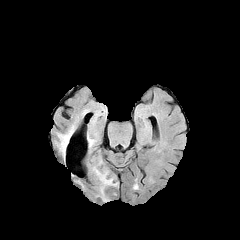
FLAIR magnetic resonance.
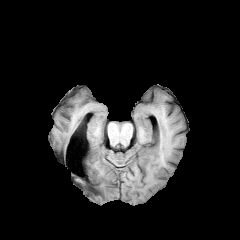
T1-weighted magnetic resonance.
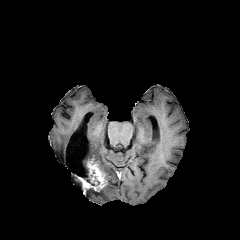
Post-contrast T1-weighted MR image.
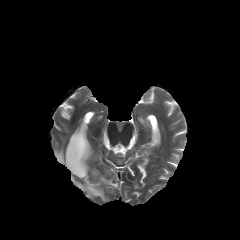
T2-weighted MR image.
Non-enhancing tumor core = region(87, 168, 99, 186).
Enhancing tumor = region(81, 165, 106, 189).
Edema = region(56, 131, 72, 156); region(87, 154, 118, 201).